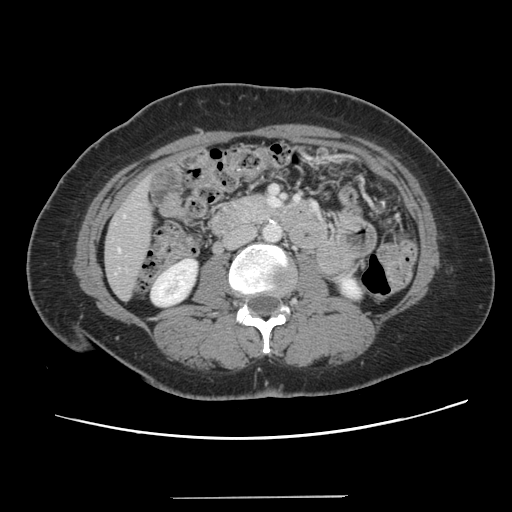
Abdomen | Computed tomography
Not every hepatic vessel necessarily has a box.
Hepatic vessel — 118 248 120 252.